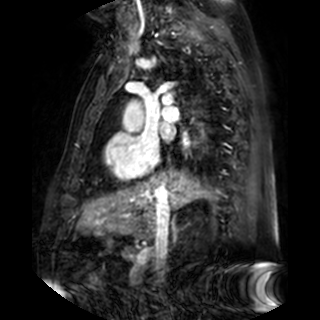
MRI

<segmentation>
  <left_atrium>162,127,171,138</left_atrium>
</segmentation>